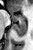 MR, Medial temporal lobe

The posterior hippocampus is bounded by bbox=[13, 21, 26, 36]. The anterior hippocampus lies within bbox=[11, 14, 24, 21].